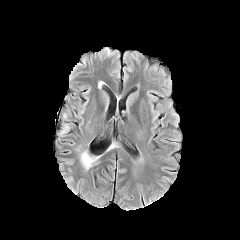
FLAIR MRI.
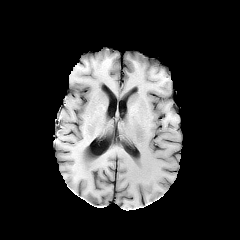
Same slice, T1-weighted MR.
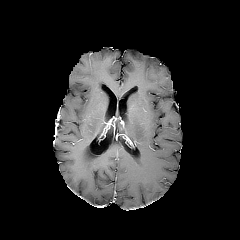
Same slice, post-contrast T1-weighted MR image.
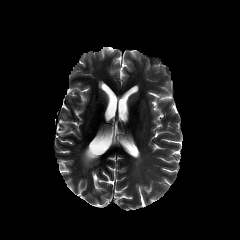
Same slice, T2-weighted MR image.
Head.
The edema is at (x1=81, y1=150, x2=96, y2=168).